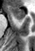

MRI slice; Hippocampus; 35x51 px
Anterior hippocampus: bounding box [8,6,25,19].